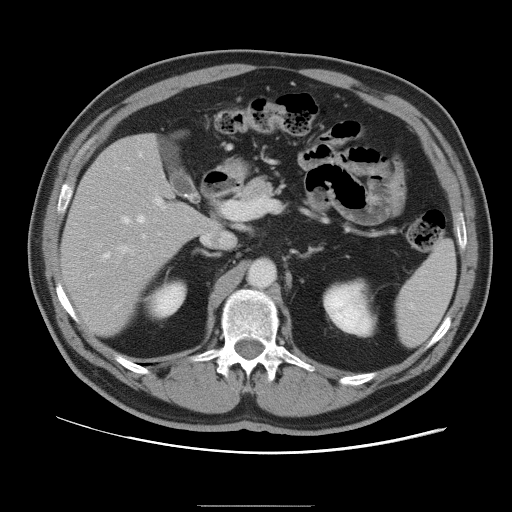

CT scan slice. Image size 512x512.

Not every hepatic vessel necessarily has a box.
{
  "hepatic_vessel": [
    "box(187, 219, 188, 221)",
    "box(122, 217, 130, 223)",
    "box(138, 215, 145, 222)",
    "box(120, 246, 133, 254)",
    "box(158, 233, 159, 234)",
    "box(154, 220, 155, 221)",
    "box(100, 252, 109, 261)",
    "box(139, 152, 141, 157)",
    "box(124, 168, 129, 169)",
    "box(155, 197, 164, 209)",
    "box(142, 234, 145, 237)",
    "box(96, 243, 102, 245)"
  ]
}